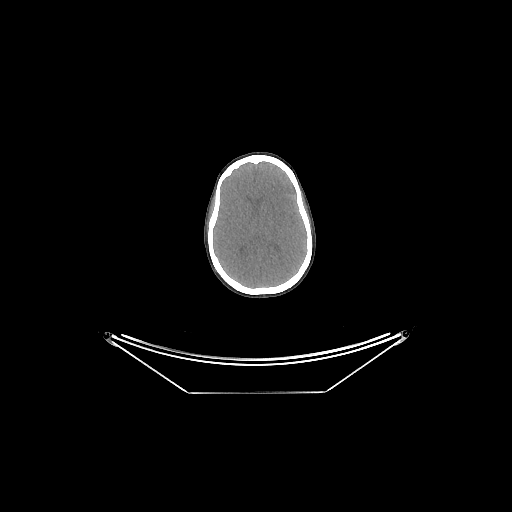

Computed tomography

Segmented structures:
- brain: [213,161,307,288]